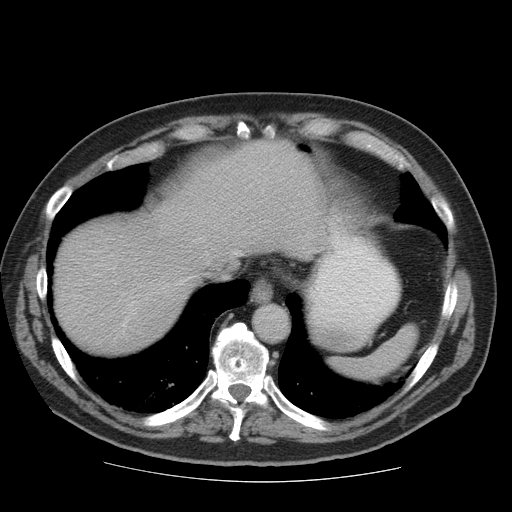 Abdomen | CT
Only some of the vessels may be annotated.
Annotated regions:
- hepatic vessel: 222, 274, 228, 278; 122, 316, 128, 325; 134, 301, 135, 302; 131, 310, 133, 313; 188, 277, 191, 278; 229, 264, 235, 267; 194, 240, 195, 241; 179, 280, 184, 284; 207, 261, 224, 269; 207, 272, 210, 276